CT, Slice index 72, Field of view 380x380 mm, Liver 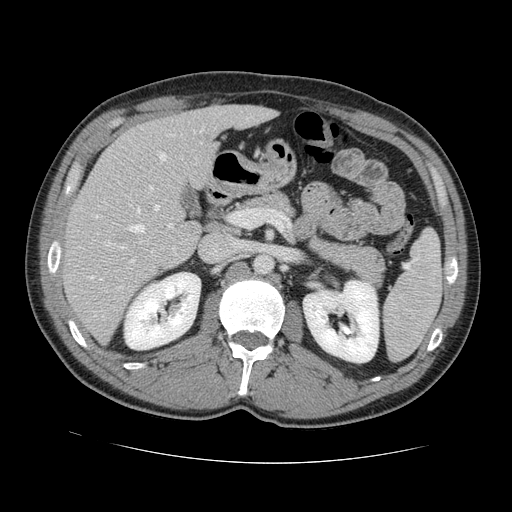
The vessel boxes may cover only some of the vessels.
The most prominent 15 hepatic vessel regions (of 20) appear at l=154, t=206, r=158, b=209; l=149, t=186, r=153, b=192; l=118, t=286, r=122, b=288; l=136, t=209, r=139, b=214; l=170, t=134, r=174, b=136; l=103, t=240, r=112, b=246; l=193, t=128, r=202, b=133; l=120, t=245, r=124, b=248; l=167, t=223, r=172, b=227; l=88, t=276, r=93, b=278; l=151, t=250, r=153, b=255; l=93, t=215, r=97, b=217; l=130, t=259, r=134, b=262; l=127, t=224, r=143, b=232; l=159, t=153, r=164, b=160.